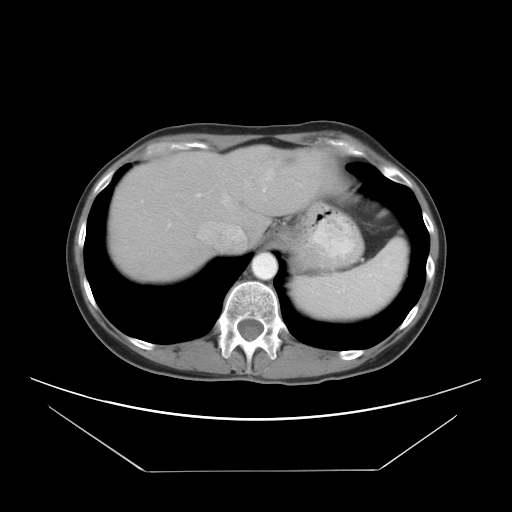 Image size 512x512, CT
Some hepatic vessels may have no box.
Liver tumor = {"x1": 274, "y1": 154, "x2": 294, "y2": 163}.
Hepatic vessel = {"x1": 261, "y1": 187, "x2": 264, "y2": 190}, {"x1": 232, "y1": 217, "x2": 238, "y2": 218}, {"x1": 197, "y1": 233, "x2": 202, "y2": 237}, {"x1": 167, "y1": 221, "x2": 170, "y2": 225}, {"x1": 244, "y1": 181, "x2": 248, "y2": 187}, {"x1": 141, "y1": 199, "x2": 142, "y2": 201}, {"x1": 195, "y1": 193, "x2": 199, "y2": 195}, {"x1": 236, "y1": 226, "x2": 242, "y2": 233}, {"x1": 221, "y1": 193, "x2": 228, "y2": 203}, {"x1": 264, "y1": 168, "x2": 273, "y2": 179}, {"x1": 296, "y1": 183, "x2": 300, "y2": 185}, {"x1": 206, "y1": 221, "x2": 214, "y2": 229}.